FLAIR MRI.
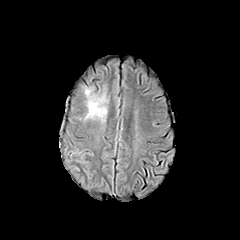
T1-weighted magnetic resonance.
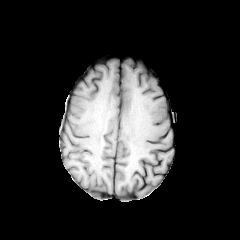
Post-contrast T1-weighted MR.
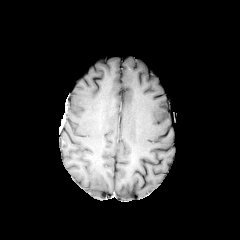
T2-weighted MR.
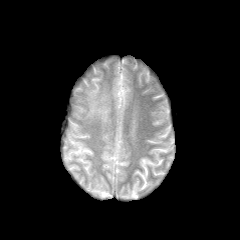
Brain
edema: x1=84 y1=86 x2=107 y2=122